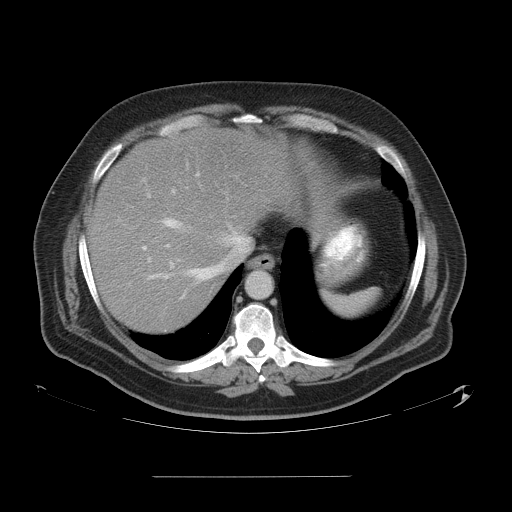
CT

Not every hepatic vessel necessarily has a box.
Segmented structures:
* hepatic vessel: l=170, t=262, r=172, b=267; l=166, t=244, r=168, b=246; l=196, t=260, r=225, b=281; l=196, t=173, r=198, b=175; l=148, t=194, r=149, b=196; l=222, t=222, r=241, b=246; l=148, t=272, r=174, b=279; l=180, t=295, r=184, b=298; l=172, t=189, r=174, b=192; l=142, t=247, r=145, b=249; l=188, t=226, r=189, b=227; l=162, t=218, r=182, b=228; l=186, t=268, r=201, b=275